FLAIR magnetic resonance.
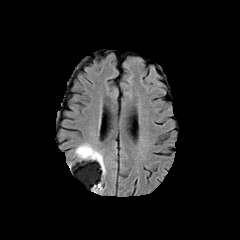
T1-weighted MRI.
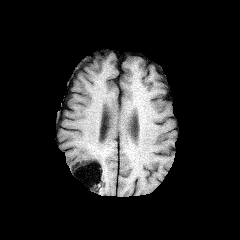
Post-contrast T1-weighted MRI.
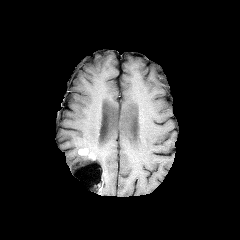
T2-weighted MRI.
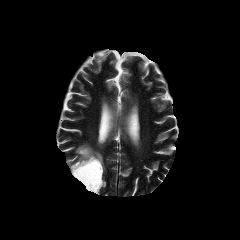
{
  "enhancing_tumor": [
    "[x1=78, y1=148, x2=96, y2=159]"
  ],
  "edema": [
    "[x1=75, y1=142, x2=107, y2=182]"
  ],
  "non-enhancing_tumor_core": [
    "[x1=82, y1=146, x2=101, y2=169]"
  ]
}